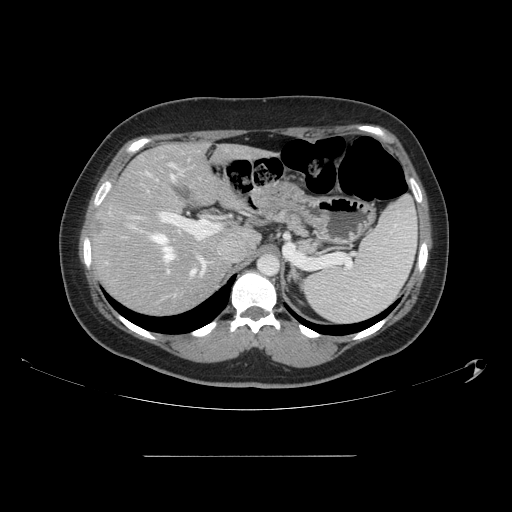
Computed tomography

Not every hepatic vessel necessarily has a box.
8 hepatic vessel regions are located at 163:246:172:260, 170:164:173:165, 151:234:166:243, 158:212:167:220, 167:270:168:272, 191:270:195:275, 199:258:205:268, 171:175:173:177. The liver tumor is at 96:221:104:234.